Liver | CT image | Slice 20/40
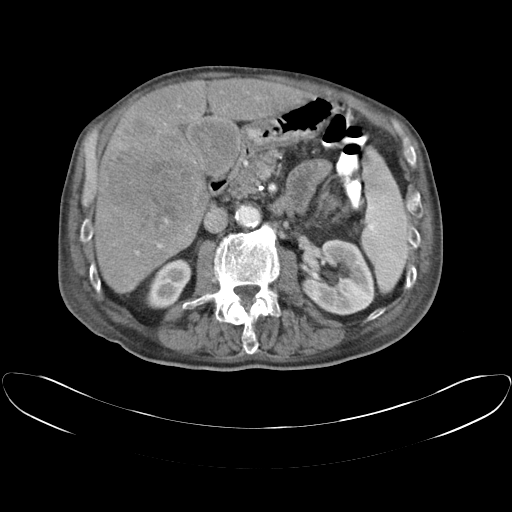
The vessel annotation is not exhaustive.
hepatic_vessel:
  - [157, 243, 162, 247]
  - [223, 106, 225, 108]
  - [135, 251, 138, 253]
  - [256, 96, 258, 99]
  - [177, 105, 179, 107]
  - [246, 91, 248, 93]
  - [185, 226, 188, 230]
liver_tumor:
  - [105, 118, 202, 242]